Slice index 81.
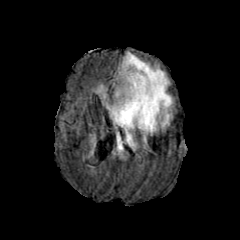
FLAIR MRI.
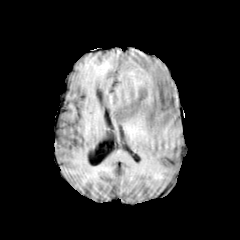
T1-weighted MRI of the same slice.
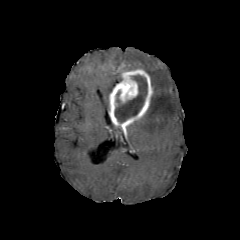
Same slice, post-contrast T1-weighted MR.
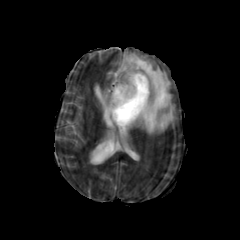
T2-weighted MR.
The enhancing tumor is at (109, 64, 152, 127). The non-enhancing tumor core is at (114, 74, 147, 123). 3 edema regions are bounded by (98, 86, 109, 108), (116, 134, 123, 150), (122, 51, 172, 143).